CT | 512x512 px | Slice index 457 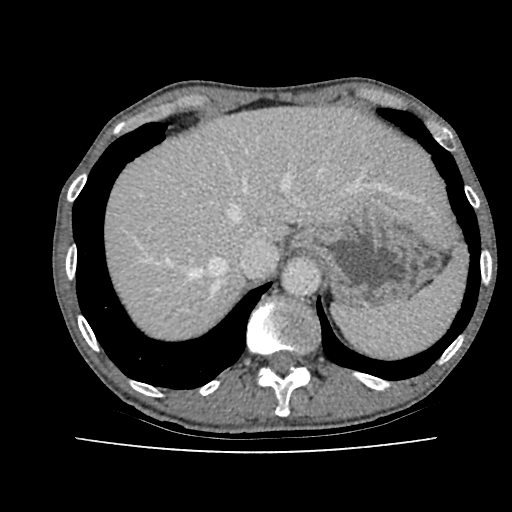

liver: x1=104 y1=106 x2=452 y2=337